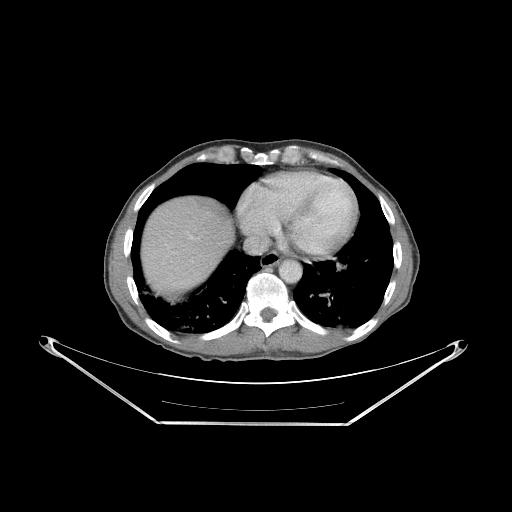
CT scan slice; Liver; 512x512 px

bone:
  - region(127, 277, 137, 303)
  - region(393, 242, 401, 267)
  - region(347, 320, 376, 340)
  - region(379, 196, 394, 223)
  - region(385, 282, 394, 304)
  - region(251, 153, 272, 164)
  - region(134, 185, 153, 210)
  - region(201, 273, 326, 339)
  - region(124, 229, 132, 256)
  - region(146, 319, 177, 342)
liver:
  - region(141, 195, 234, 300)
lung:
  - region(131, 163, 264, 333)
  - region(293, 172, 393, 328)